Liver. Field of view 413 mm wide, 5.00 mm slice spacing. Computed tomography.

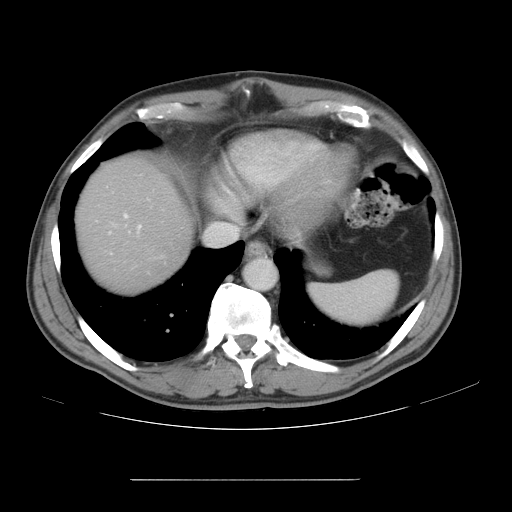

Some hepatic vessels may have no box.
5 hepatic vessel regions are bounded by {"x1": 110, "y1": 253, "x2": 112, "y2": 254}, {"x1": 137, "y1": 225, "x2": 141, "y2": 232}, {"x1": 112, "y1": 223, "x2": 113, "y2": 225}, {"x1": 109, "y1": 232, "x2": 110, "y2": 233}, {"x1": 124, "y1": 214, "x2": 127, "y2": 217}.